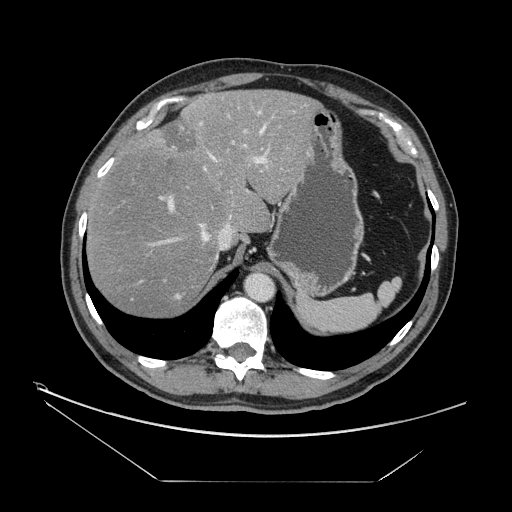
CT slice | Image size 512x512
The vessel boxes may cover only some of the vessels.
{
  "liver_tumor": [
    "rect(161, 121, 197, 154)"
  ],
  "hepatic_vessel": [
    "rect(169, 197, 173, 209)",
    "rect(254, 154, 266, 163)",
    "rect(204, 168, 205, 169)",
    "rect(210, 155, 214, 159)",
    "rect(243, 145, 245, 146)",
    "rect(200, 224, 204, 227)",
    "rect(260, 125, 264, 133)",
    "rect(202, 232, 208, 240)"
  ]
}